Brain
FLAIR magnetic resonance.
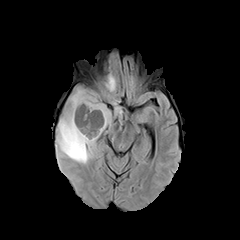
T1-weighted MR image.
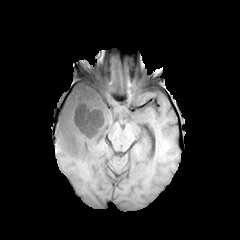
Post-contrast T1-weighted MRI.
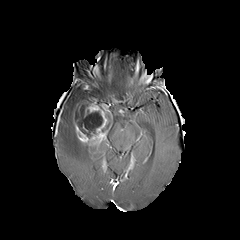
T2-weighted MR.
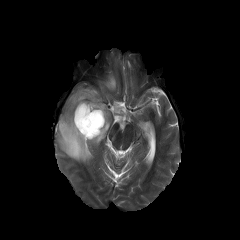
The non-enhancing tumor core lies within (left=74, top=94, right=103, bottom=137). The enhancing tumor is located at (left=75, top=99, right=109, bottom=143). 4 edema regions are located at (left=104, top=76, right=116, bottom=91), (left=113, top=103, right=122, bottom=124), (left=106, top=109, right=112, bottom=129), (left=56, top=86, right=99, bottom=164).